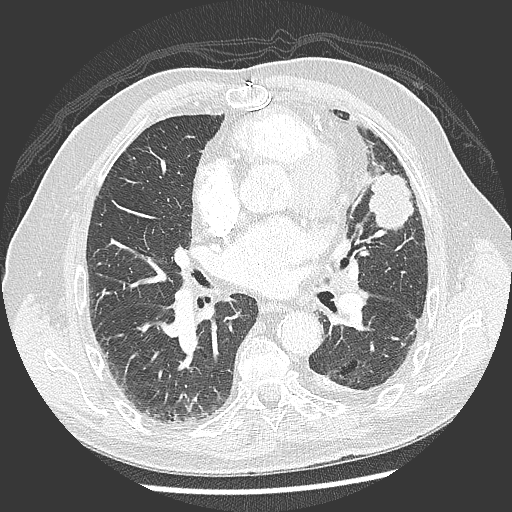
Thorax | Image size 512x512 | CT image
<segmentation>
  <lung_tumor>region(364, 161, 412, 228)</lung_tumor>
</segmentation>